512x512 px, Slice 489 of 986, Computed tomography, Field of view 432x432 mm
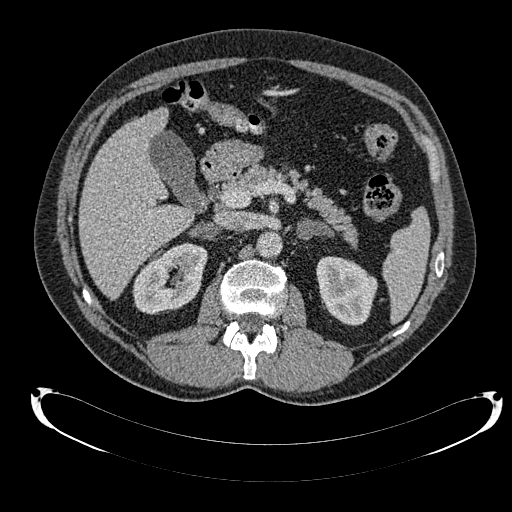 liver: <bbox>79, 109, 193, 298</bbox> | kidney: <bbox>134, 244, 206, 313</bbox>, <bbox>317, 257, 376, 324</bbox>